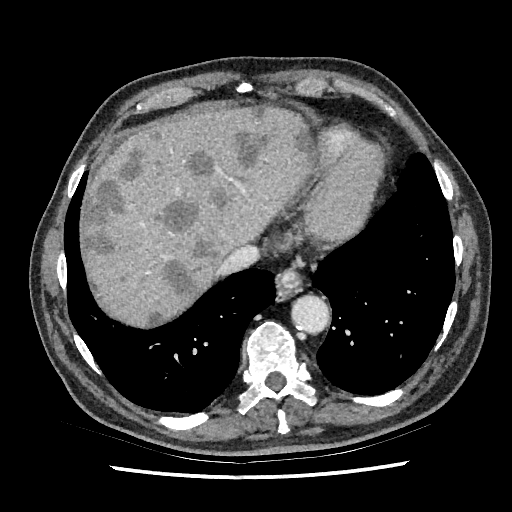

Abdomen | CT
liver: (x1=82, y1=105, x2=308, y2=324) | liver lesion: (x1=187, y1=150, x2=213, y2=178), (x1=194, y1=239, x2=216, y2=258), (x1=219, y1=238, x2=226, y2=245), (x1=120, y1=148, x2=143, y2=182), (x1=209, y1=188, x2=227, y2=209), (x1=148, y1=130, x2=163, y2=143), (x1=235, y1=132, x2=276, y2=168), (x1=155, y1=201, x2=202, y2=231), (x1=147, y1=311, x2=161, y2=324), (x1=84, y1=179, x2=124, y2=254), (x1=252, y1=107, x2=265, y2=117), (x1=293, y1=127, x2=312, y2=171), (x1=162, y1=260, x2=199, y2=299)